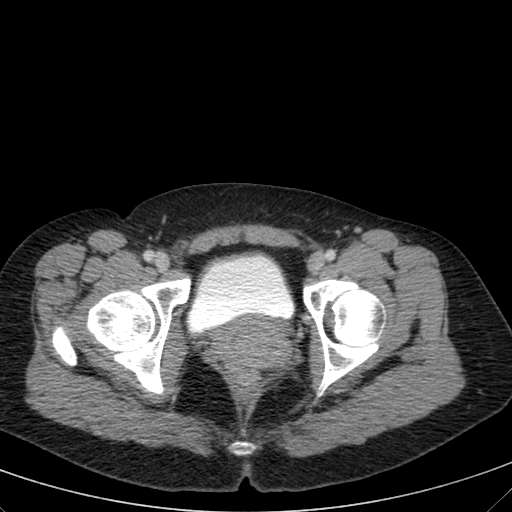 CT scan slice. Lower abdomen. 512x512.
Urinary bladder = region(188, 258, 293, 332).